Slice 97 of 155
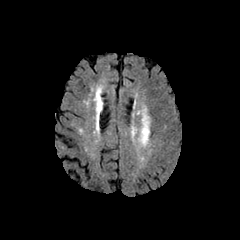
FLAIR MR.
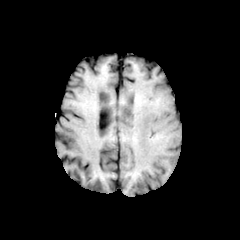
T1-weighted MRI.
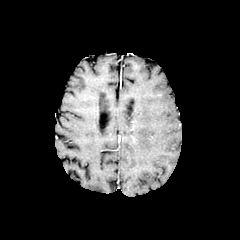
Post-contrast T1-weighted MRI.
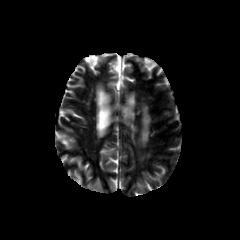
T2-weighted MR.
Edema: [x1=137, y1=106, x2=150, y2=146].